Magnetic resonance, Hippocampus
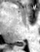
{"posterior_hippocampus": ["[x1=17, y1=42, x2=25, y2=46]"]}